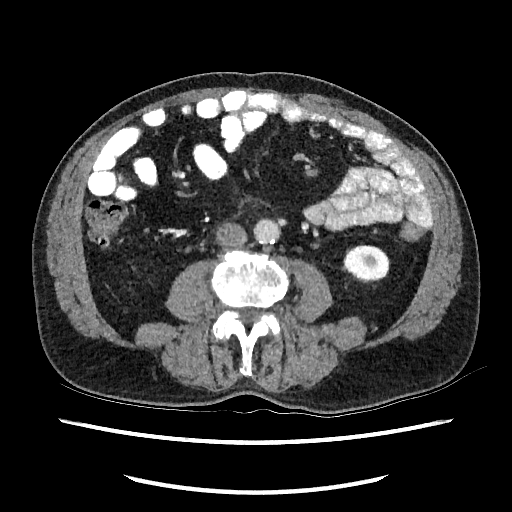
CT | Abdomen

The kidney lies within box=[344, 245, 388, 281].